Field of view 400x400 mm. Image size 512x512. Lower abdomen. CT. Slice 20/94.
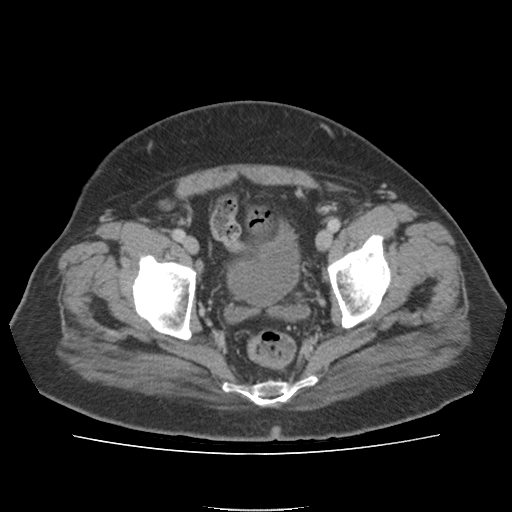

The urinary bladder appears at region(228, 222, 298, 307).